CT, Field of view 357x357 mm
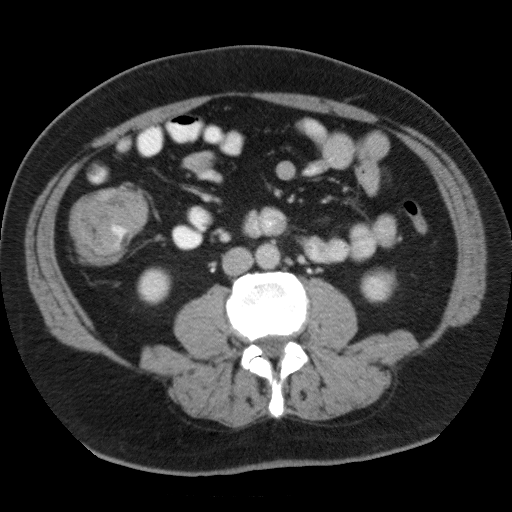

Colon tumor: left=69, top=190, right=146, bottom=263.